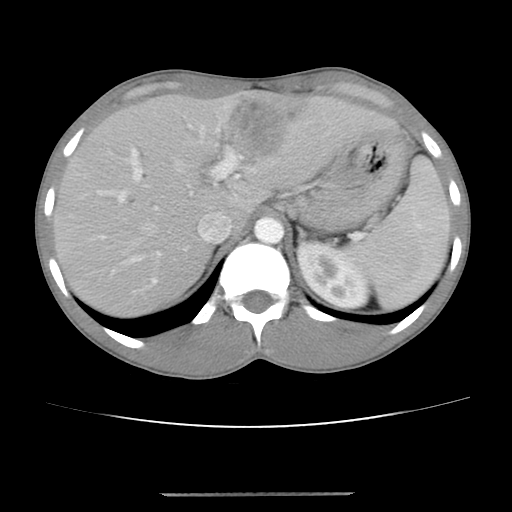 CT slice. Liver. Image size 512x512. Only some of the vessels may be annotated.
{
  "hepatic_vessel": [
    "bbox(158, 253, 160, 255)",
    "bbox(215, 147, 240, 177)",
    "bbox(131, 150, 142, 180)",
    "bbox(120, 193, 125, 200)"
  ],
  "liver_tumor": [
    "bbox(218, 99, 292, 159)"
  ]
}